Brain. 240x240 px.
FLAIR magnetic resonance.
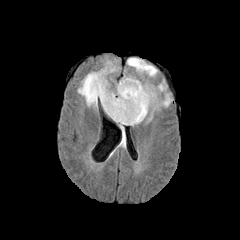
T1-weighted magnetic resonance.
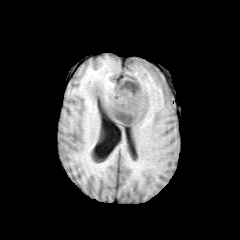
Post-contrast T1-weighted MR image.
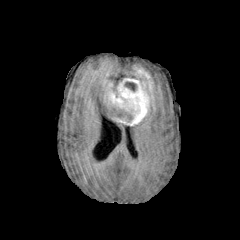
T2-weighted magnetic resonance.
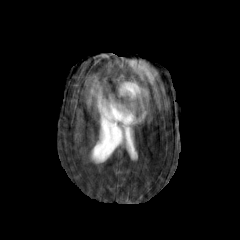
The enhancing tumor is bounded by 104, 67, 154, 125. The non-enhancing tumor core is at 124, 82, 136, 91. 2 edema regions are located at 77, 60, 125, 147; 118, 57, 172, 121.